Computed tomography 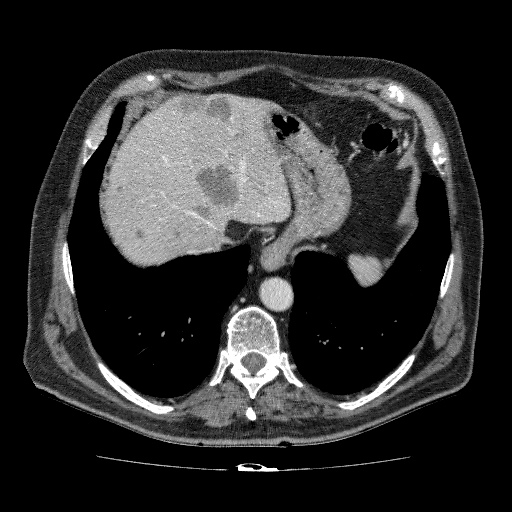 Annotated regions:
* hepatic lesion: x1=191, y1=162, x2=240, y2=219; x1=132, y1=226, x2=147, y2=241; x1=174, y1=94, x2=233, y2=121; x1=113, y1=183, x2=125, y2=195; x1=231, y1=128, x2=246, y2=143; x1=249, y1=181, x2=272, y2=198; x1=168, y1=227, x2=183, y2=240
* liver: x1=103, y1=93, x2=289, y2=264